Brain. 240x240 px.
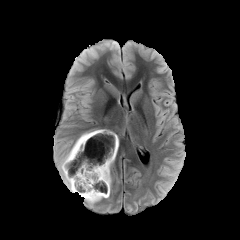
FLAIR MR.
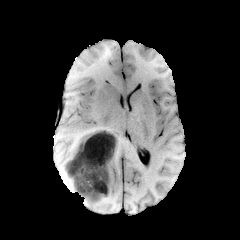
T1-weighted MR of the same slice.
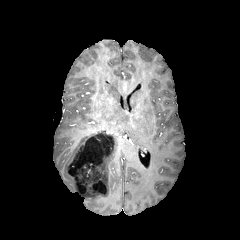
Post-contrast T1-weighted MR.
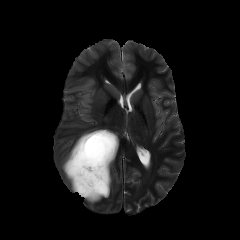
T2-weighted MRI.
Annotated regions:
• edema: {"x1": 61, "y1": 146, "x2": 76, "y2": 191}, {"x1": 82, "y1": 194, "x2": 108, "y2": 203}, {"x1": 108, "y1": 148, "x2": 116, "y2": 190}, {"x1": 101, "y1": 134, "x2": 113, "y2": 145}
• non-enhancing tumor core: {"x1": 64, "y1": 129, "x2": 115, "y2": 199}